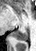
Medial temporal lobe, MR
• posterior hippocampus: l=13, t=30, r=27, b=40